FLAIR MR image.
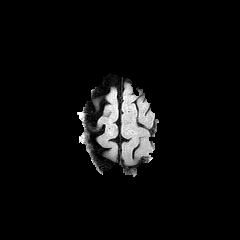
T1-weighted magnetic resonance.
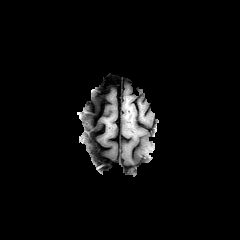
Post-contrast T1-weighted MR image.
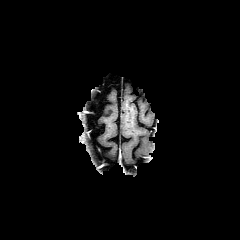
T2-weighted MRI.
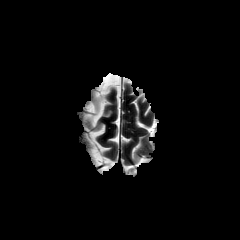
Image size 240x240; Head
Non-enhancing tumor core — 124,106,133,125.